512x512, CT 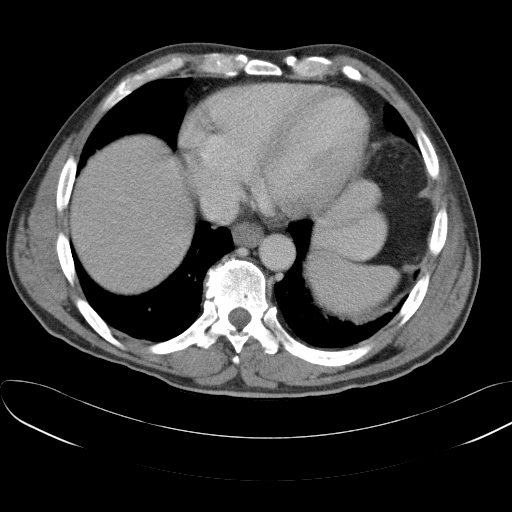

spleen:
  - box(307, 252, 396, 315)